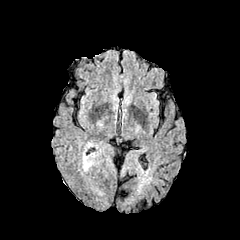
FLAIR MRI.
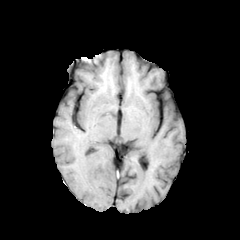
T1-weighted MR.
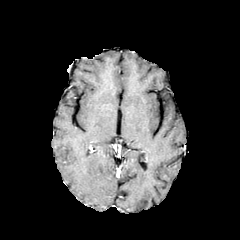
Same slice, post-contrast T1-weighted MR image.
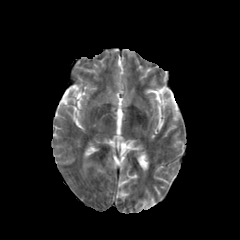
T2-weighted MR.
Annotated regions:
• edema: bbox=[82, 149, 93, 171]